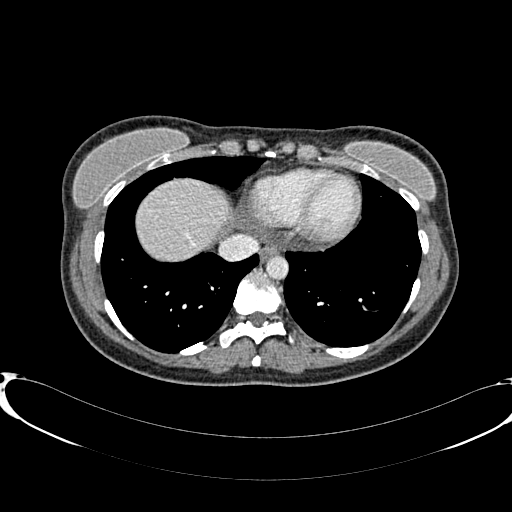

CT slice.

Liver at <bbox>136, 180, 229, 260</bbox>.